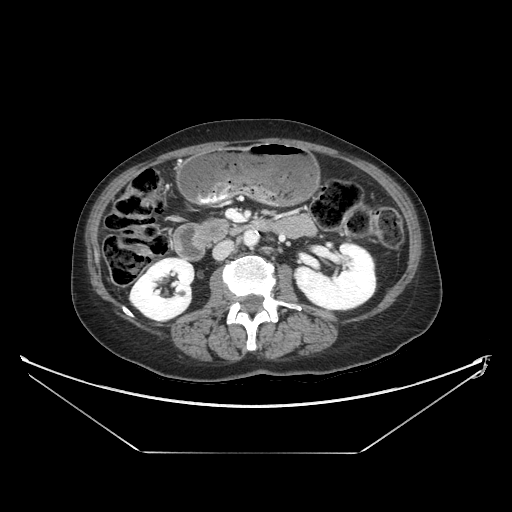
CT. Abdomen.

<segmentation>
  <pancreatic_tumor>l=207, t=224, r=222, b=237</pancreatic_tumor>
  <pancreas>l=200, t=218, r=229, b=242</pancreas>
</segmentation>